Abdomen. CT. Slice 492/654. 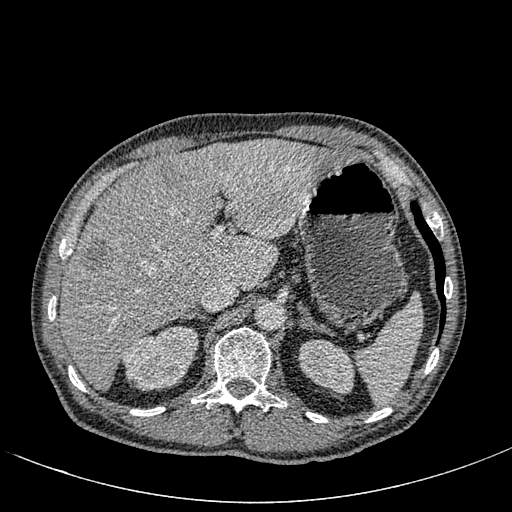

2 kidney regions are located at [299, 340, 354, 392], [121, 326, 197, 389]. The liver appears at [59, 139, 358, 391]. 4 focal liver lesion regions are bounded by [222, 236, 234, 249], [82, 238, 108, 270], [212, 143, 231, 162], [155, 160, 180, 183].